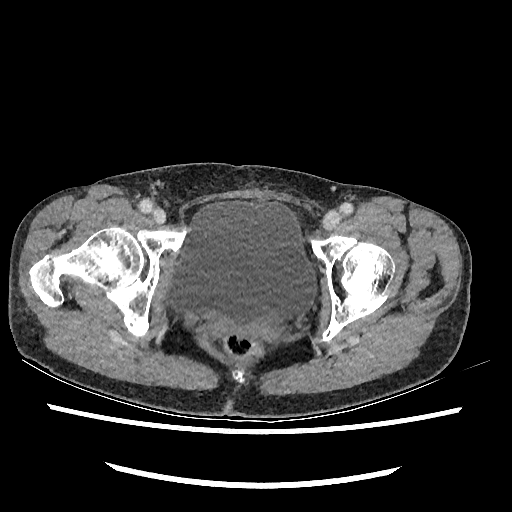 CT slice; 512x512 px; Pelvis
The urinary bladder lies within (164,197,317,330).